Slice 122/155.
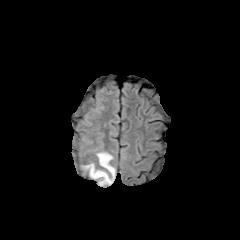
FLAIR magnetic resonance.
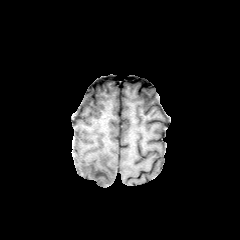
T1-weighted MR of the same slice.
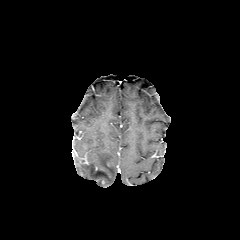
Post-contrast T1-weighted MRI.
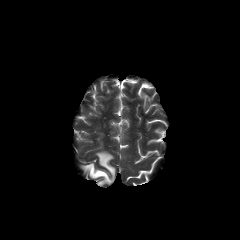
Same slice, T2-weighted magnetic resonance.
Annotated regions:
- non-enhancing tumor core: [93, 171, 107, 178]
- edema: [81, 151, 115, 185]